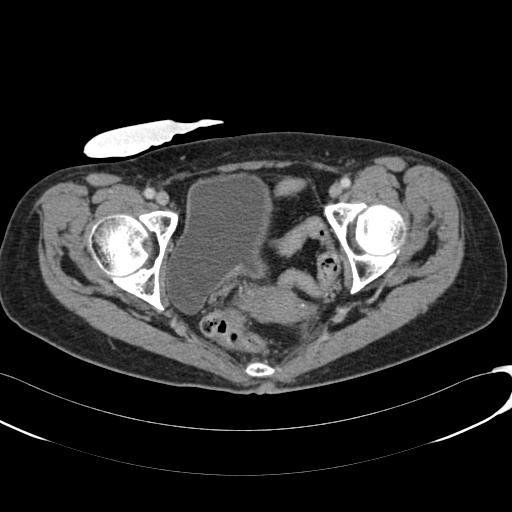
CT image. Annotated regions:
- urinary bladder: (x1=164, y1=173, x2=273, y2=314)